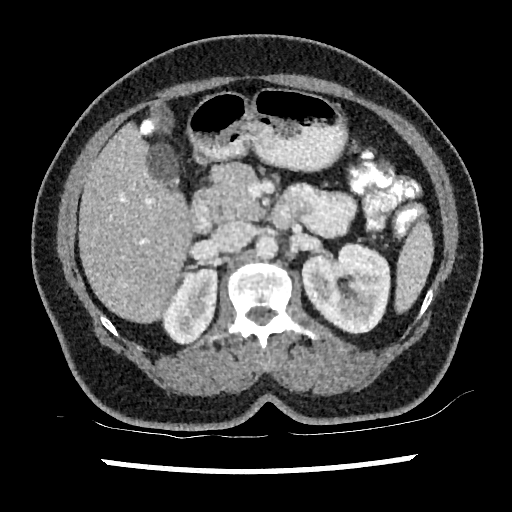

CT
{
  "focal_liver_lesion": [
    "148, 145, 178, 180"
  ],
  "liver": [
    "79, 124, 189, 320"
  ],
  "kidney": [
    "301, 245, 389, 332",
    "164, 269, 216, 343"
  ]
}